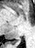 MRI
The posterior hippocampus is at bbox(13, 39, 20, 42).